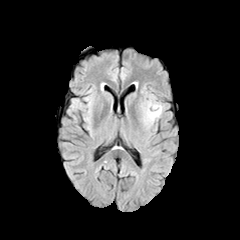
FLAIR MR image.
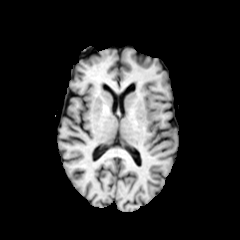
T1-weighted MR image of the same slice.
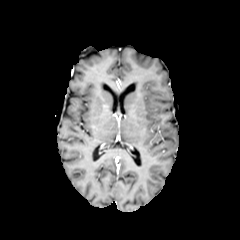
Post-contrast T1-weighted MR image.
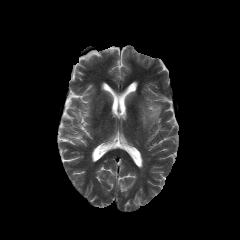
Same slice, T2-weighted MR.
Edema: bounding box box(147, 105, 161, 120).